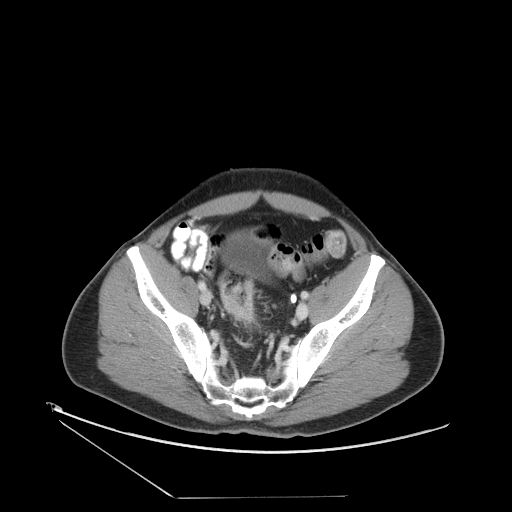
CT scan slice
2 colon tumor regions are bounded by 230 285 242 293, 219 281 252 321.